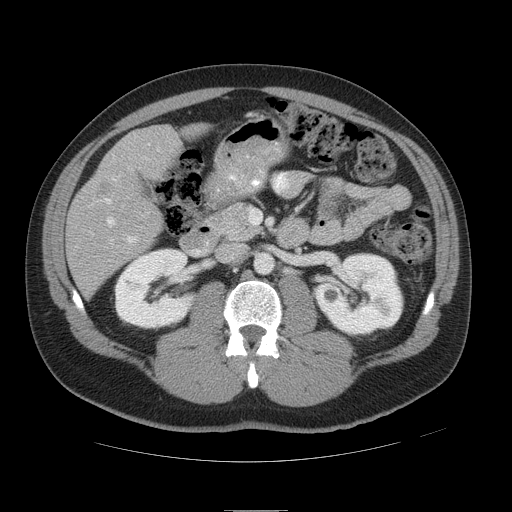

CT; Abdomen; Image size 512x512

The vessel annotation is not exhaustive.
{
  "hepatic_vessel": [
    "128:236:136:242",
    "108:218:114:224",
    "106:199:110:203"
  ],
  "liver_tumor": [
    "96:181:111:196"
  ]
}